FLAIR MR.
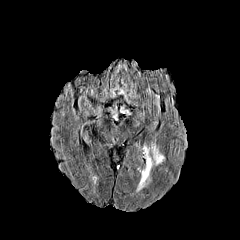
T1-weighted MR image.
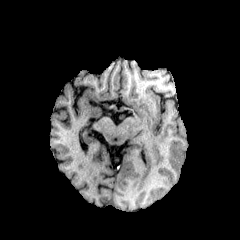
Post-contrast T1-weighted magnetic resonance.
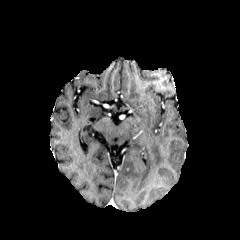
T2-weighted MR image.
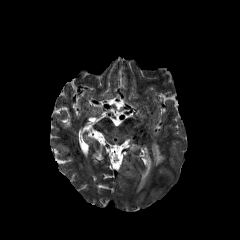
Head
- edema: <bbox>136, 143, 164, 192</bbox>